Slice 165/260, Thorax, CT slice 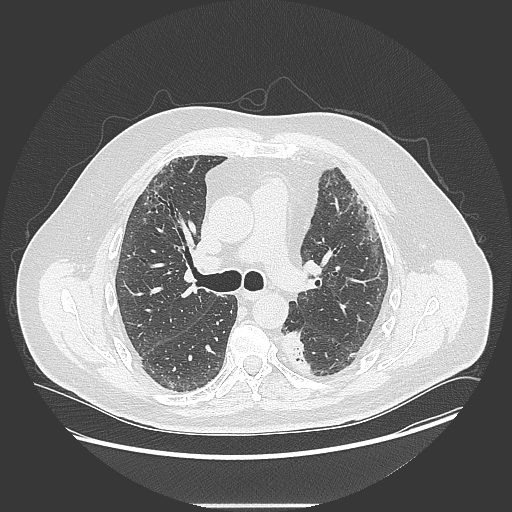

The lung tumor lies within [281,324,315,375].